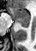
Hippocampus | MR
The anterior hippocampus is bounded by x1=11, y1=7, x2=29, y2=21. The posterior hippocampus is at x1=15, y1=22, x2=29, y2=27.